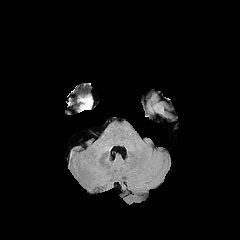
FLAIR MRI.
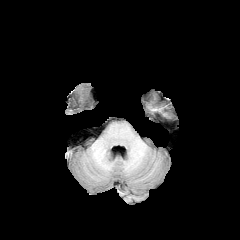
T1-weighted MR of the same slice.
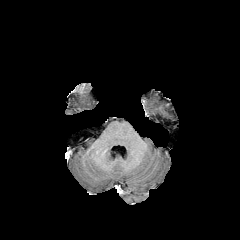
Same slice, post-contrast T1-weighted MR.
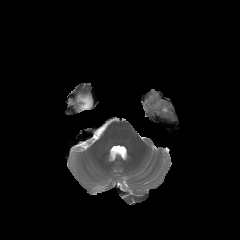
T2-weighted magnetic resonance.
240x240 px | Brain
Edema: bounding box <bbox>78, 95, 92, 109</bbox>.